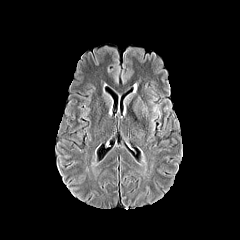
FLAIR MRI.
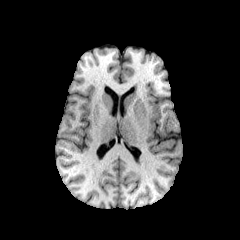
Same slice, T1-weighted magnetic resonance.
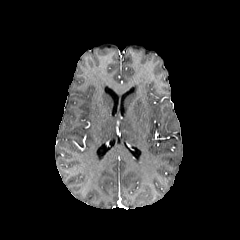
Same slice, post-contrast T1-weighted MR image.
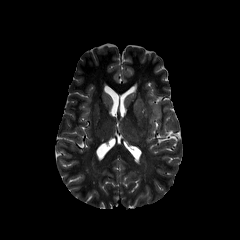
T2-weighted MR.
Image size 240x240 | Brain
• edema: {"x1": 150, "y1": 97, "x2": 161, "y2": 123}